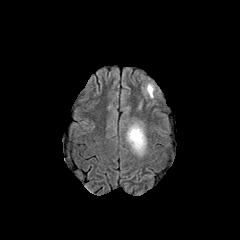
FLAIR MRI.
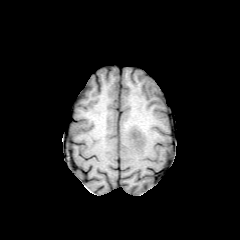
T1-weighted magnetic resonance.
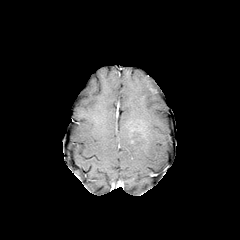
Post-contrast T1-weighted MR.
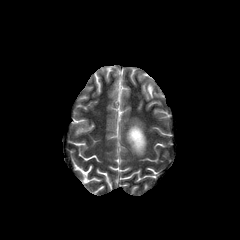
T2-weighted MR image of the same slice.
edema: (125,120,146,155) | non-enhancing tumor core: (131,131,140,139)